FLAIR MR.
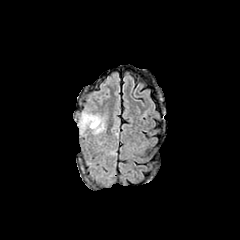
T1-weighted MRI.
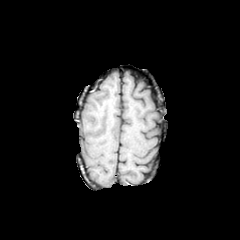
Post-contrast T1-weighted MR.
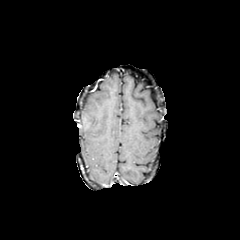
T2-weighted MRI.
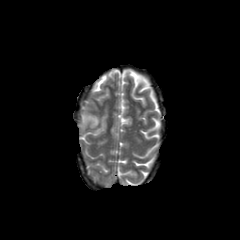
Head
<segmentation>
  <edema>region(81, 113, 100, 128)</edema>
</segmentation>